FLAIR MR.
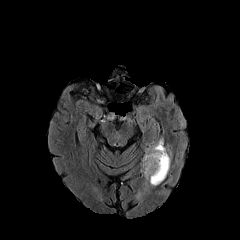
T1-weighted magnetic resonance.
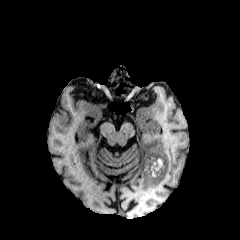
Post-contrast T1-weighted magnetic resonance.
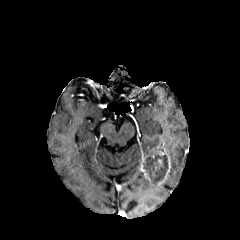
T2-weighted MR image.
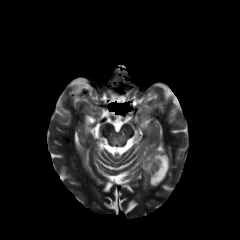
240x240 px, Brain
The edema is bounded by 149 137 165 154. 3 enhancing tumor regions are located at 139 156 151 181, 146 148 170 185, 154 159 162 171. The non-enhancing tumor core is located at 145 155 167 184.